Computed tomography; Slice 23/38; Abdomen

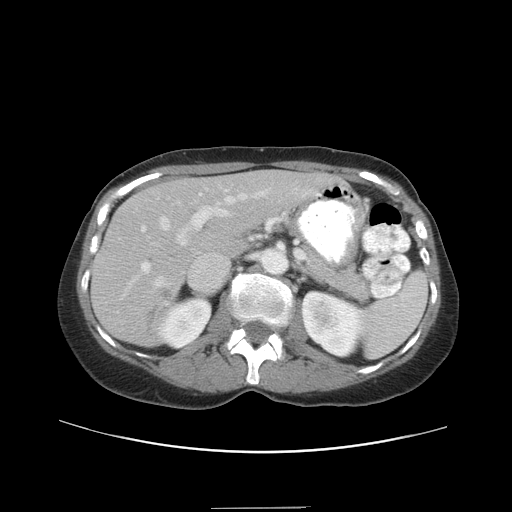

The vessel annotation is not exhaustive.
Hepatic vessel — bbox=[239, 193, 246, 199]; bbox=[155, 277, 164, 285]; bbox=[199, 193, 201, 195]; bbox=[225, 196, 234, 203]; bbox=[192, 202, 228, 229]; bbox=[178, 232, 186, 244]; bbox=[141, 225, 145, 231]; bbox=[141, 262, 149, 272]; bbox=[161, 216, 168, 229]; bbox=[253, 190, 267, 197]; bbox=[224, 189, 227, 191].